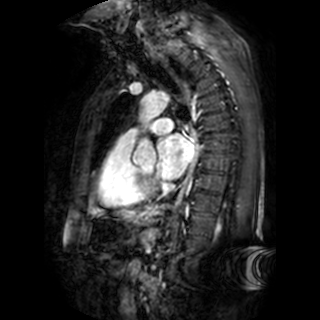

Magnetic resonance. 320x320 px.

Left atrium — (x1=156, y1=133, x2=196, y2=179).